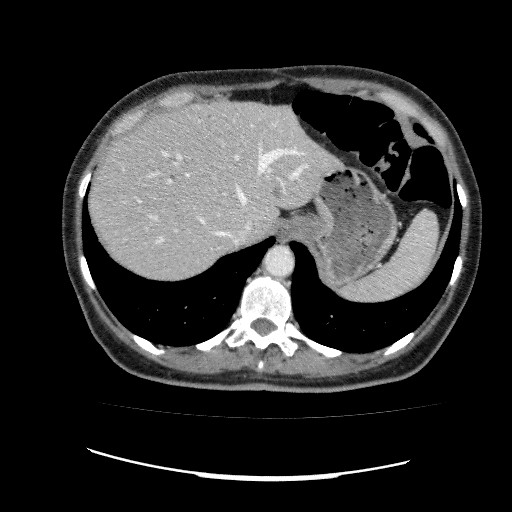
CT
Hepatic lesion = (271, 185, 283, 201).
Liver = (88, 99, 343, 281).